CT scan slice | Slice 425 of 871

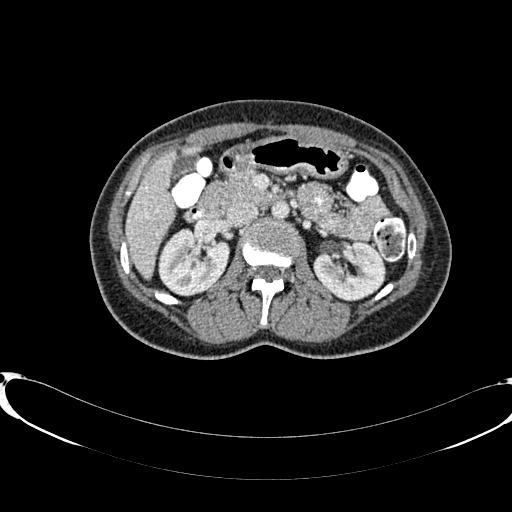 * liver: <bbox>126, 152, 177, 276</bbox>, <bbox>186, 147, 199, 153</bbox>
* kidney: <bbox>315, 243, 383, 299</bbox>, <bbox>160, 229, 228, 294</bbox>